FLAIR MRI.
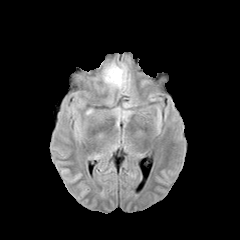
T1-weighted MR.
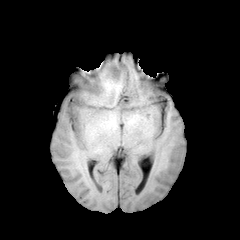
Post-contrast T1-weighted MR.
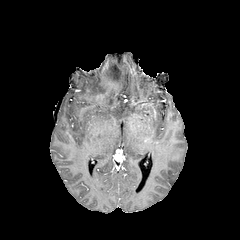
T2-weighted MR.
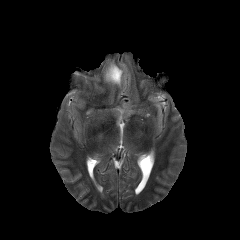
Brain
* edema: (x1=98, y1=61, x2=130, y2=93)